Slice 70 of 99, CT, Image size 512x512, Abdomen

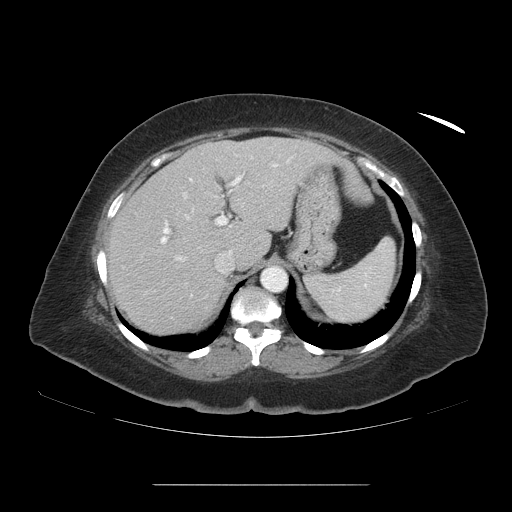

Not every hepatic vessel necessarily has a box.
- hepatic vessel: [185,215,189,219], [183,192,186,198], [230,175,242,185], [176,257,181,260], [216,215,226,225], [189,178,192,181], [161,221,169,244], [215,243,243,274], [272,164,276,166]